240x240.
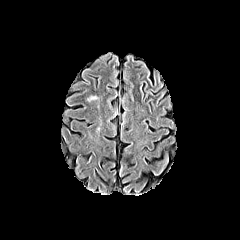
FLAIR MR image.
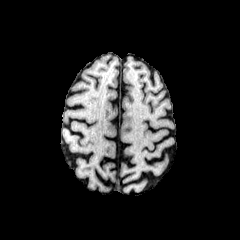
T1-weighted MRI.
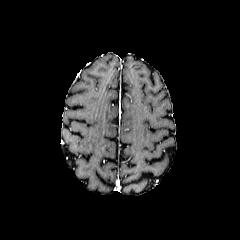
Same slice, post-contrast T1-weighted MR.
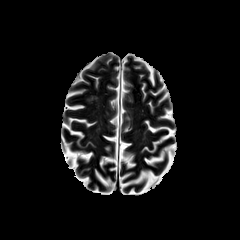
Same slice, T2-weighted MRI.
The edema is at 86 95 98 101.